Medial temporal lobe, Slice 29 of 35, Image width 34 mm, MR

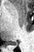
Posterior hippocampus at bbox(8, 42, 17, 45).